Computed tomography | Image size 512x512 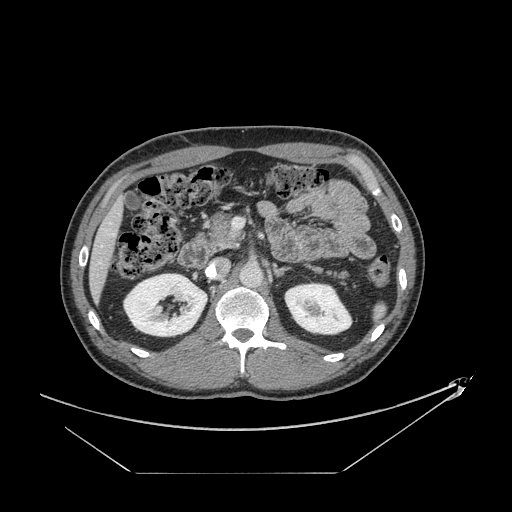
Pancreas = bbox=[196, 213, 235, 253]; bbox=[308, 265, 323, 272].